Brain.
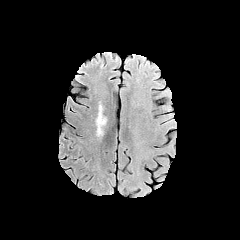
FLAIR MRI.
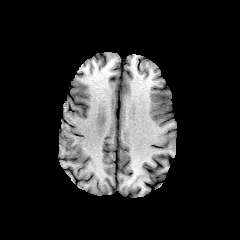
T1-weighted magnetic resonance of the same slice.
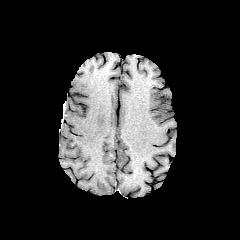
Post-contrast T1-weighted MRI.
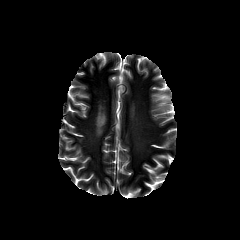
T2-weighted magnetic resonance of the same slice.
The edema is at {"x1": 96, "y1": 104, "x2": 106, "y2": 127}.